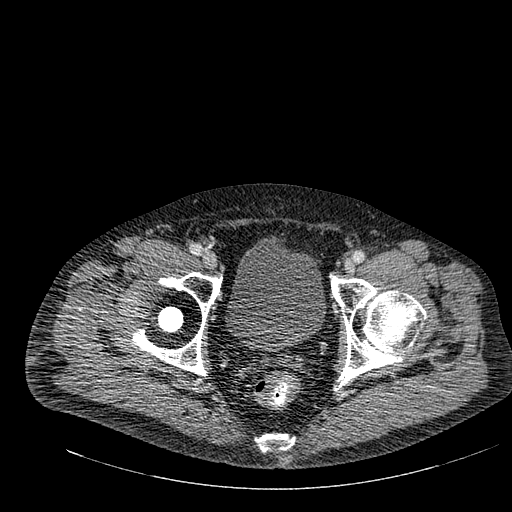 Computed tomography. Pelvis.

Urinary bladder: x1=225, y1=237, x2=325, y2=351.